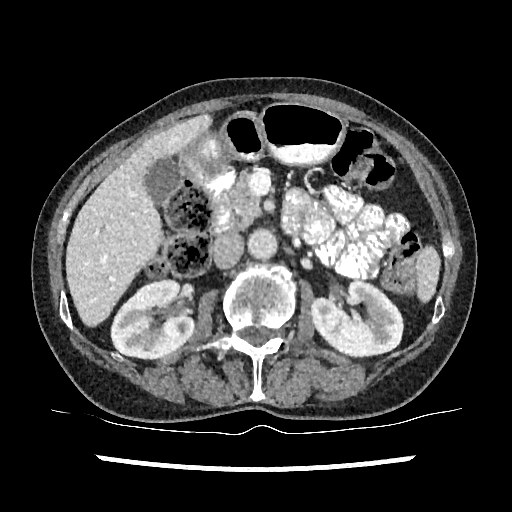 512x512; CT slice
liver: <bbox>236, 111, 253, 115</bbox>, <bbox>66, 114, 212, 325</bbox> | kidney: <bbox>112, 280, 193, 357</bbox>, <bbox>312, 281, 402, 355</bbox>